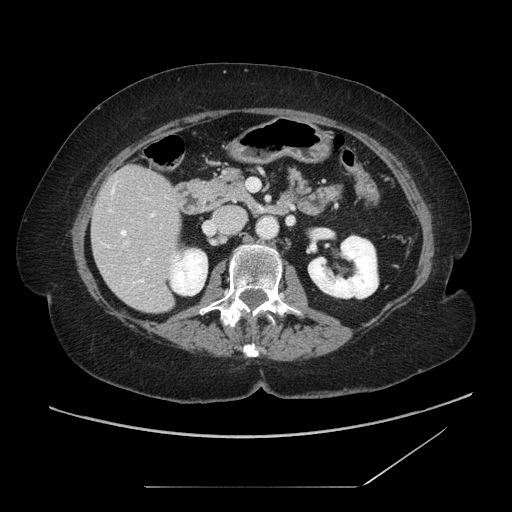
CT image

pancreas: 214, 167, 244, 196; 287, 166, 311, 199